CT scan slice. Slice 56/95. 512x512 px. 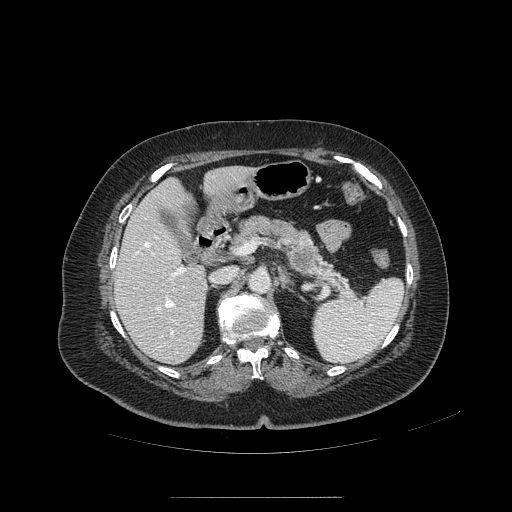 The pancreatic tumor is at 291, 245, 318, 272. The pancreas lies within 229, 216, 337, 279.